Liver; 512x512; Computed tomography; Slice 209 of 401
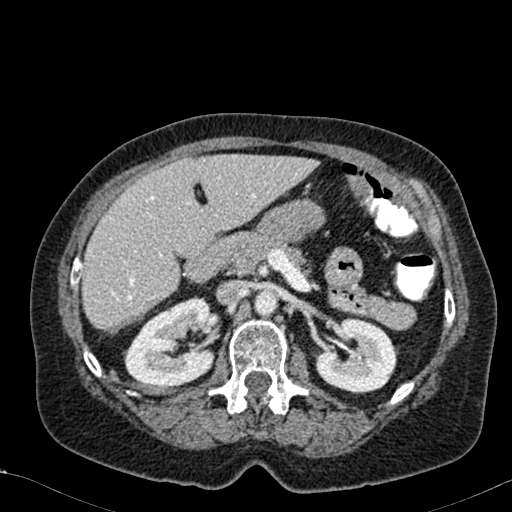

liver:
  - bbox=[81, 155, 318, 329]
kidney:
  - bbox=[313, 319, 395, 392]
  - bbox=[125, 299, 214, 387]